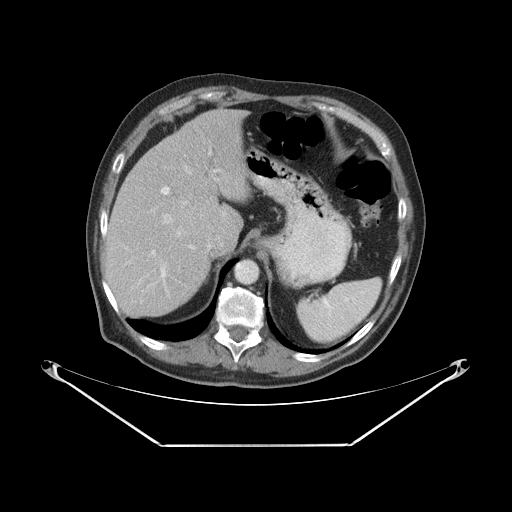

Image size 512x512. CT scan slice. Abdomen.
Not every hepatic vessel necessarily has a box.
Segmented structures:
* hepatic vessel: 150, 251, 155, 256; 214, 170, 219, 171; 207, 238, 212, 240; 216, 235, 219, 239; 142, 282, 156, 291; 123, 246, 127, 249; 179, 200, 188, 213; 162, 214, 173, 222; 161, 261, 166, 274; 187, 245, 188, 246; 160, 185, 170, 195; 159, 277, 168, 296; 177, 231, 179, 235; 184, 165, 190, 174; 209, 150, 210, 153